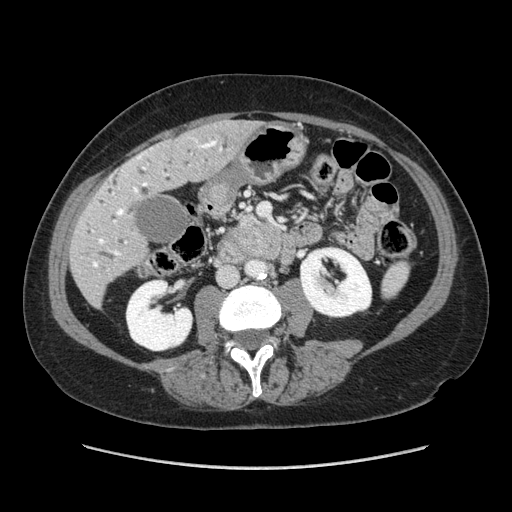
CT
Pancreas at left=227, top=213, right=271, bottom=258.